Slice 90/155. Image width 240 mm.
FLAIR MR image.
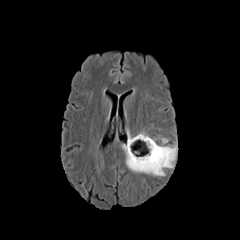
T1-weighted MR image.
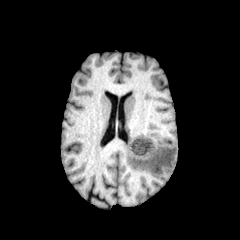
Post-contrast T1-weighted MRI.
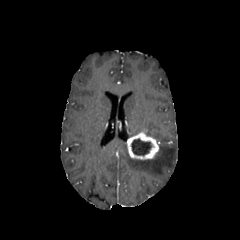
T2-weighted magnetic resonance.
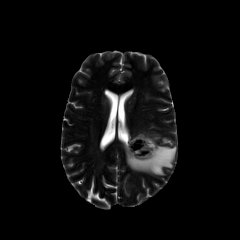
Non-enhancing tumor core = bbox(130, 138, 152, 155).
Enhancing tumor = bbox(127, 130, 159, 160).
Edema = bbox(122, 144, 176, 175); bbox(150, 134, 167, 142).